Head; Slice 130/155; 240x240 px
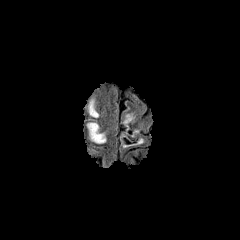
FLAIR MRI.
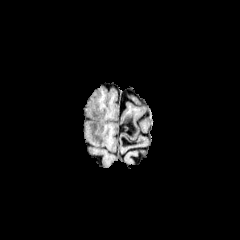
T1-weighted MRI of the same slice.
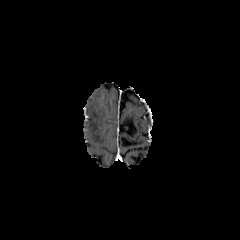
Post-contrast T1-weighted MRI.
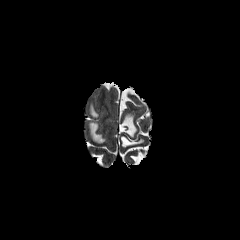
Same slice, T2-weighted magnetic resonance.
edema:
  - x1=88 y1=122 x2=105 y2=143
  - x1=87 y1=101 x2=98 y2=117